Slice index 60; Image size 240x240
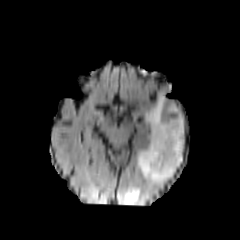
FLAIR MR.
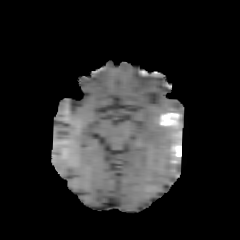
T1-weighted MR image.
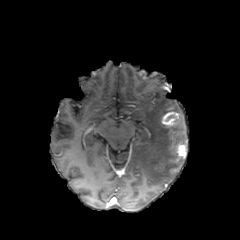
Post-contrast T1-weighted MR image of the same slice.
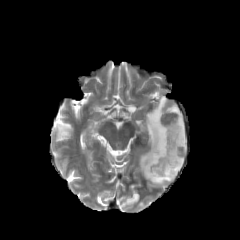
Same slice, T2-weighted MR image.
2 edema regions are located at l=124, t=191, r=139, b=204; l=135, t=90, r=184, b=186. 2 enhancing tumor regions are bounded by l=172, t=141, r=187, b=161; l=162, t=112, r=180, b=126. The non-enhancing tumor core is located at l=169, t=116, r=184, b=162.